Pelvis; Computed tomography

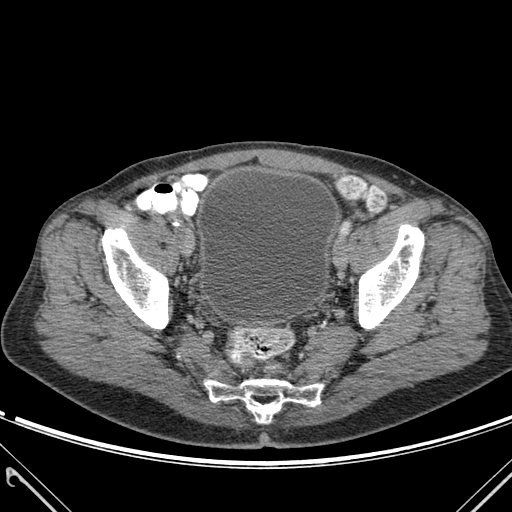

{
  "urinary_bladder": [
    "200, 171, 336, 321"
  ],
  "bone": [
    "205, 379, 322, 422",
    "102, 228, 168, 328",
    "359, 224, 423, 328"
  ]
}